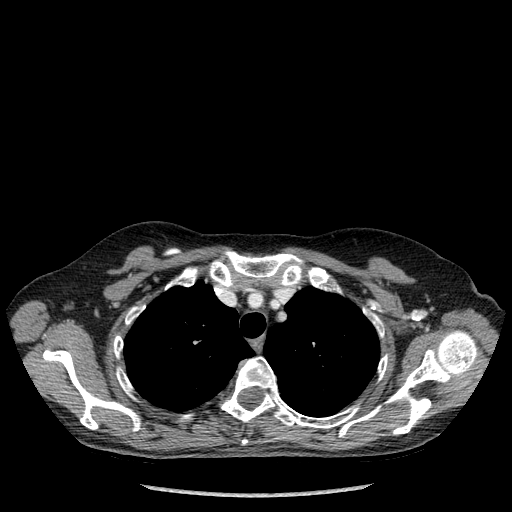

CT image
Lung = (left=124, top=281, right=265, bottom=411), (left=264, top=287, right=379, bottom=416).
Bone = (left=219, top=330, right=478, bottom=437), (left=43, top=349, right=140, bottom=431), (left=308, top=267, right=333, bottom=290), (left=210, top=251, right=303, bottom=293), (left=368, top=313, right=384, bottom=337), (left=165, top=267, right=197, bottom=289), (left=181, top=415, right=192, bottom=420), (left=113, top=335, right=123, bottom=358), (left=116, top=367, right=134, bottom=398), (left=378, top=354, right=387, bottom=380), (left=125, top=305, right=145, bottom=324).